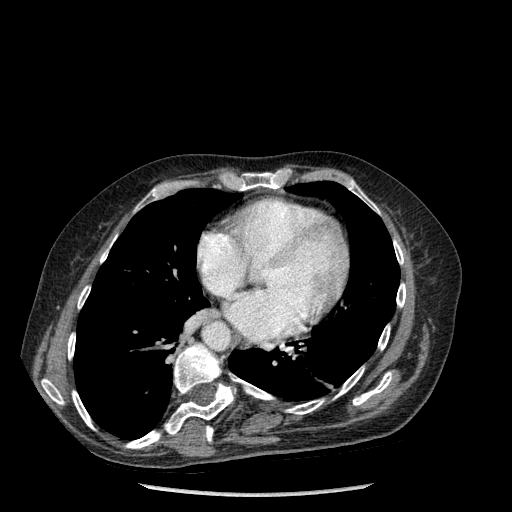
CT slice
partial: true
lung:
  - [x1=228, y1=181, x2=399, y2=400]
  - [x1=74, y1=188, x2=239, y2=439]
bone:
  # 15 of 18 shown
  - [x1=334, y1=366, x2=364, y2=398]
  - [x1=164, y1=343, x2=235, y2=434]
  - [x1=393, y1=240, x2=403, y2=264]
  - [x1=378, y1=324, x2=390, y2=350]
  - [x1=231, y1=376, x2=273, y2=399]
  - [x1=228, y1=170, x2=287, y2=190]
  - [x1=77, y1=286, x2=90, y2=308]
  - [x1=100, y1=235, x2=116, y2=262]
  - [x1=125, y1=431, x2=160, y2=448]
  - [x1=353, y1=372, x2=392, y2=405]
  - [x1=286, y1=399, x2=323, y2=414]
  - [x1=72, y1=390, x2=94, y2=429]
  - [x1=135, y1=188, x2=158, y2=210]
  - [x1=347, y1=180, x2=379, y2=213]
  - [x1=41, y1=379, x2=64, y2=404]